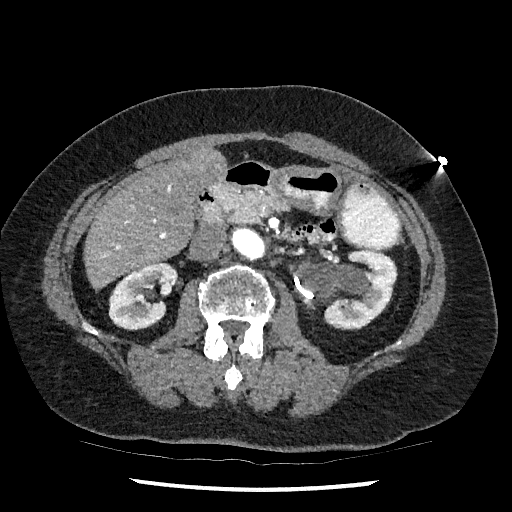 Image size 512x512, CT

The liver is bounded by 84,149,226,289. 2 kidney regions are located at 325,250,396,328; 109,263,176,329.